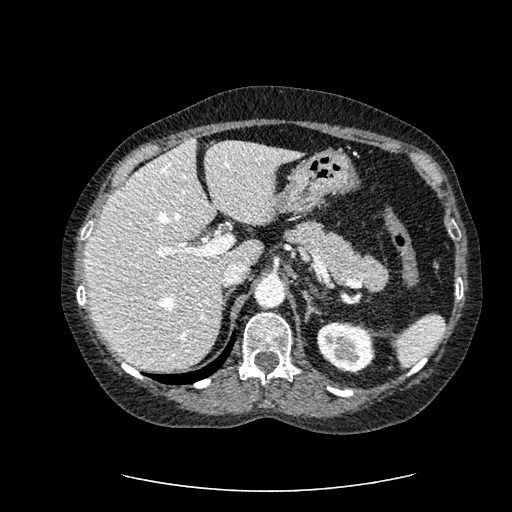
Computed tomography, Image size 512x512
- liver: <bbox>84, 138, 304, 368</bbox>
- kidney: <bbox>317, 323, 372, 371</bbox>